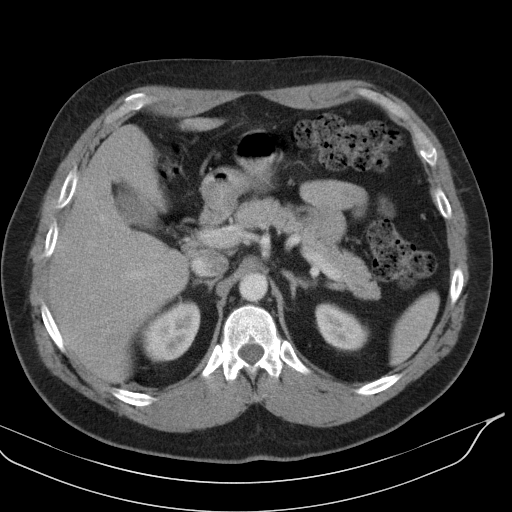

Computed tomography, Abdomen

Spleen — [392, 291, 437, 362].